Slice index 281. Field of view 700 mm wide, 3.27 mm slice spacing. CT scan slice. 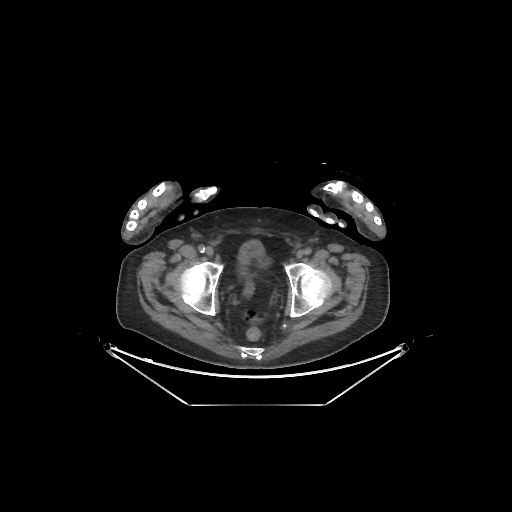 {
  "bone": [
    "<box>241,347,263,359</box>",
    "<box>152,183,167,196</box>",
    "<box>126,198,150,230</box>",
    "<box>195,190,205,200</box>",
    "<box>323,181,381,224</box>",
    "<box>285,263,331,317</box>",
    "<box>178,262,222,315</box>"
  ],
  "urinary_bladder": [
    "<box>240,271,253,288</box>",
    "<box>237,240,265,270</box>"
  ]
}